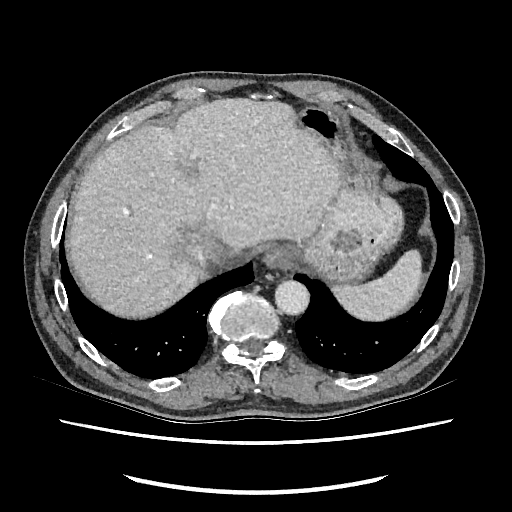

CT; Abdomen
{"hepatic_lesion": ["191, 166, 199, 175", "173, 226, 208, 263"], "liver": ["70, 100, 338, 314"]}